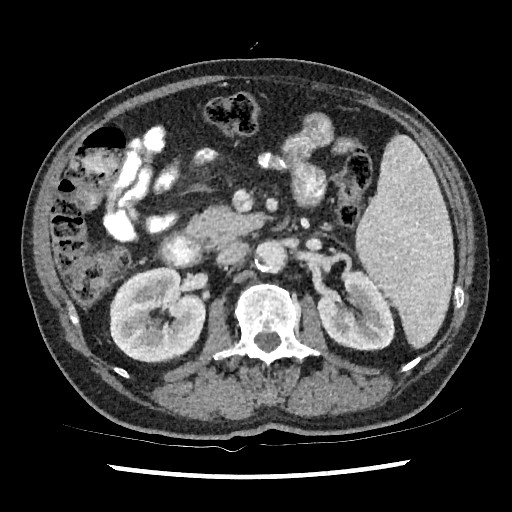 CT scan slice. 512x512.
kidney:
  - <bbox>317, 261, 393, 349</bbox>
  - <bbox>110, 268, 205, 361</bbox>